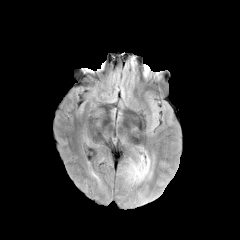
FLAIR magnetic resonance.
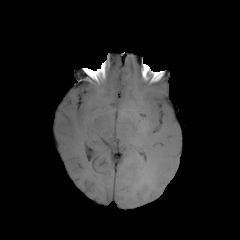
T1-weighted MR.
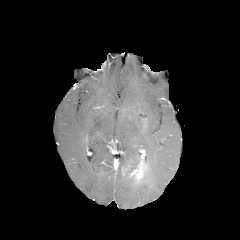
Post-contrast T1-weighted MRI of the same slice.
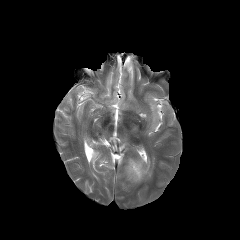
T2-weighted MR.
Head. Image size 240x240.
Edema: (127, 156, 141, 179), (140, 157, 149, 180).
Enhancing tumor: (130, 155, 144, 182).